FLAIR MRI.
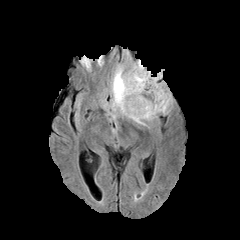
T1-weighted magnetic resonance.
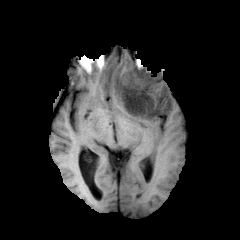
Post-contrast T1-weighted MRI.
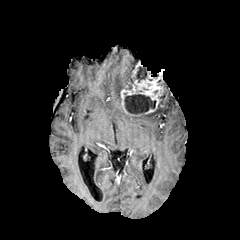
T2-weighted MR.
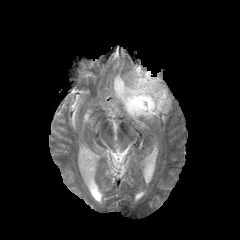
non-enhancing tumor core: (left=124, top=94, right=156, bottom=113), (left=136, top=65, right=147, bottom=82) | enhancing tumor: (left=119, top=64, right=166, bottom=114) | edema: (left=125, top=91, right=172, bottom=126), (left=106, top=61, right=133, bottom=112)